FLAIR magnetic resonance.
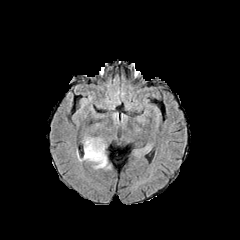
T1-weighted magnetic resonance.
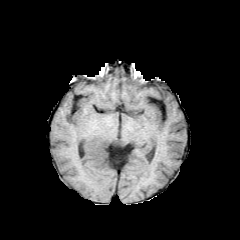
Post-contrast T1-weighted magnetic resonance.
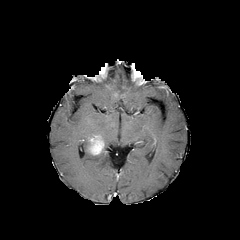
T2-weighted MR image.
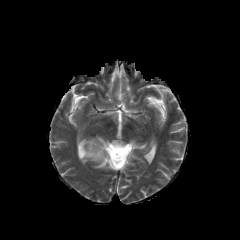
Brain
The enhancing tumor is at <bbox>86, 136, 106, 155</bbox>. The edema is located at <bbox>79, 138, 111, 169</bbox>.